FLAIR MR image.
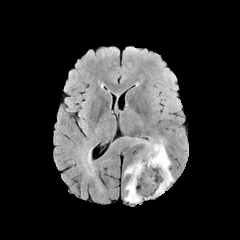
T1-weighted magnetic resonance.
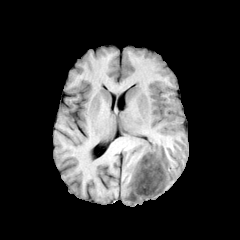
Post-contrast T1-weighted MR image.
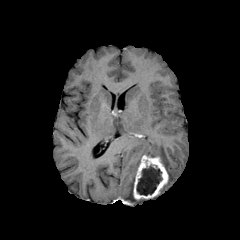
T2-weighted magnetic resonance.
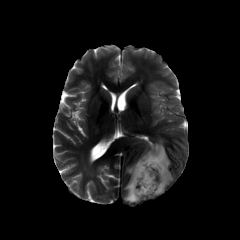
Head
edema: (142,139,173,193), (124,158,142,202) | enhancing tumor: (133,154,168,200) | non-enhancing tumor core: (136,167,161,195)